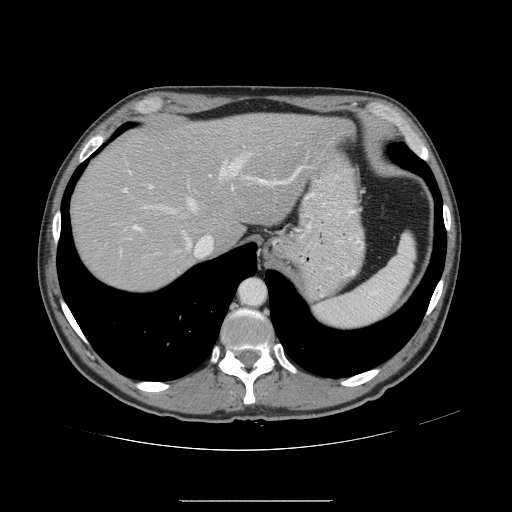

512x512, CT
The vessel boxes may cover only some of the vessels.
Hepatic vessel — bbox(294, 167, 301, 175); bbox(221, 157, 243, 176); bbox(124, 228, 126, 230); bbox(231, 186, 232, 189); bbox(131, 225, 139, 229); bbox(249, 153, 251, 155); bbox(182, 232, 184, 233); bbox(130, 172, 131, 173); bbox(186, 235, 211, 248); bbox(257, 176, 293, 185); bbox(123, 189, 126, 191); bbox(242, 176, 248, 177); bbox(188, 200, 196, 209); bbox(149, 185, 152, 188).